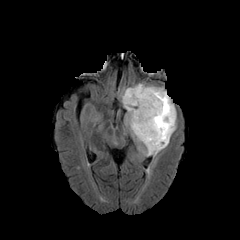
FLAIR MRI.
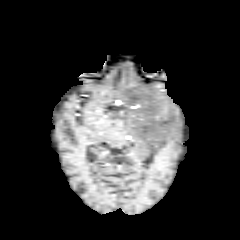
T1-weighted MRI.
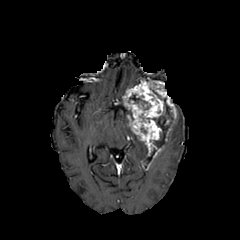
Post-contrast T1-weighted MR of the same slice.
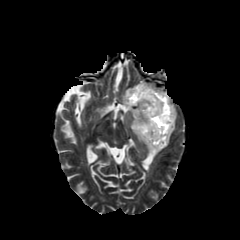
T2-weighted MR image.
Brain
2 enhancing tumor regions are located at [123, 82, 173, 155], [154, 86, 176, 118]. 3 non-enhancing tumor core regions are bounded by [129, 94, 150, 109], [150, 88, 173, 119], [152, 115, 171, 147]. 3 edema regions are located at [118, 84, 137, 109], [123, 110, 148, 156], [150, 112, 177, 158].